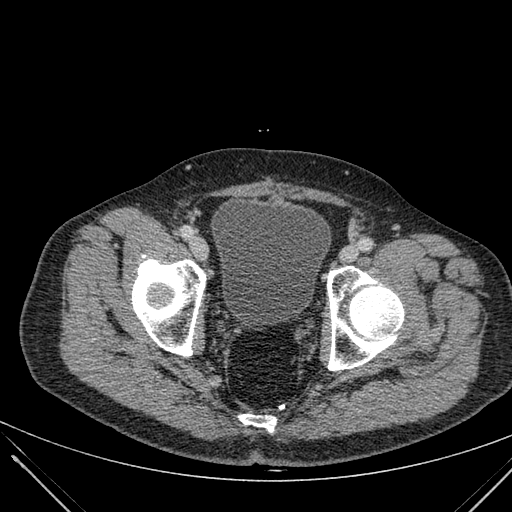 CT
<segmentation>
  <urinary_bladder>211:202:331:322</urinary_bladder>
</segmentation>